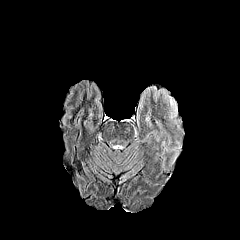
FLAIR MR.
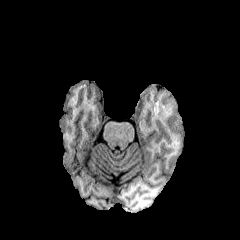
T1-weighted MR image.
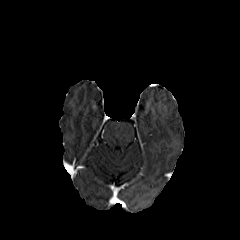
Post-contrast T1-weighted MR.
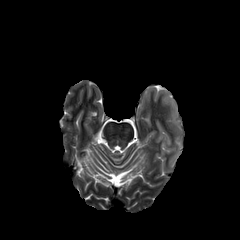
T2-weighted MR.
Head
{
  "edema": [
    "161, 141, 174, 160",
    "169, 97, 176, 115",
    "170, 145, 181, 163"
  ]
}